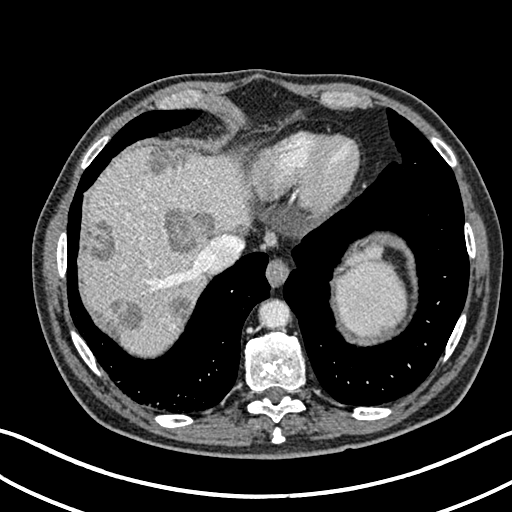

Computed tomography; Image size 512x512
6 hepatic lesion regions are bounded by 109,301,140,328; 81,218,115,261; 173,298,190,320; 237,227,246,232; 164,209,212,254; 147,149,186,173. 2 liver regions are located at 81,148,251,353; 348,244,383,264.